Image width 240 mm; Slice 89 of 155; Head
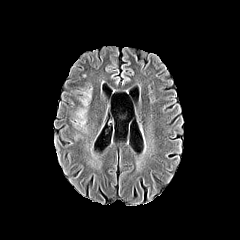
FLAIR MRI.
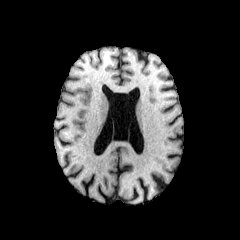
T1-weighted MRI.
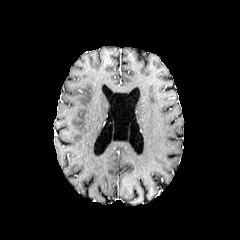
Same slice, post-contrast T1-weighted MRI.
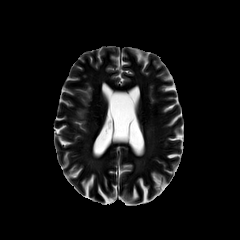
Same slice, T2-weighted magnetic resonance.
Segmented structures:
• edema: (72, 108, 88, 133), (81, 88, 91, 107)